Slice 48/134, 512x512, Field of view 403 mm wide, 1.50 mm slice spacing, CT scan slice 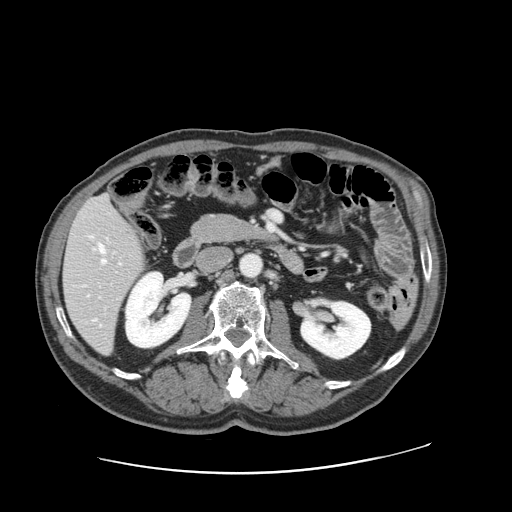

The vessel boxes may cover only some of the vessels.
{
  "hepatic_vessel": [
    "rect(99, 244, 104, 253)",
    "rect(90, 236, 93, 237)",
    "rect(93, 319, 96, 320)",
    "rect(101, 260, 105, 263)"
  ]
}